FLAIR magnetic resonance.
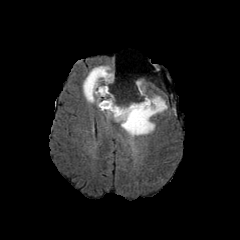
T1-weighted MR.
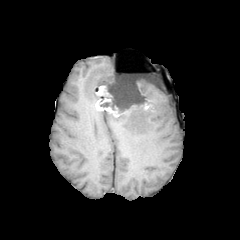
Post-contrast T1-weighted magnetic resonance.
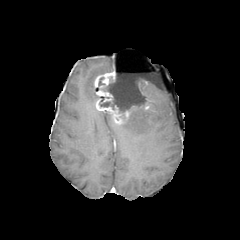
T2-weighted MR image.
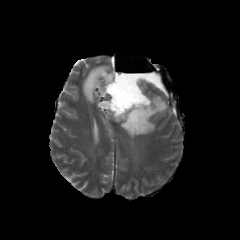
240x240
edema: (82, 64, 113, 103), (120, 78, 167, 138) | enhancing tumor: (96, 100, 121, 121), (94, 71, 113, 101) | non-enhancing tumor core: (98, 80, 147, 121)